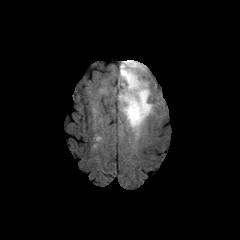
FLAIR MRI.
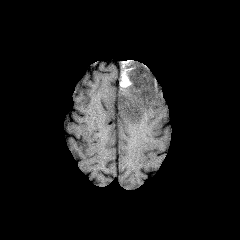
Same slice, T1-weighted MR image.
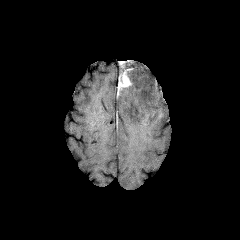
Same slice, post-contrast T1-weighted MRI.
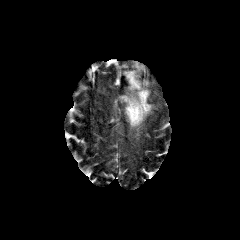
Same slice, T2-weighted MR.
non-enhancing tumor core: rect(118, 62, 132, 74); rect(128, 68, 133, 85) | edema: rect(117, 60, 155, 140) | enhancing tumor: rect(118, 68, 131, 88)